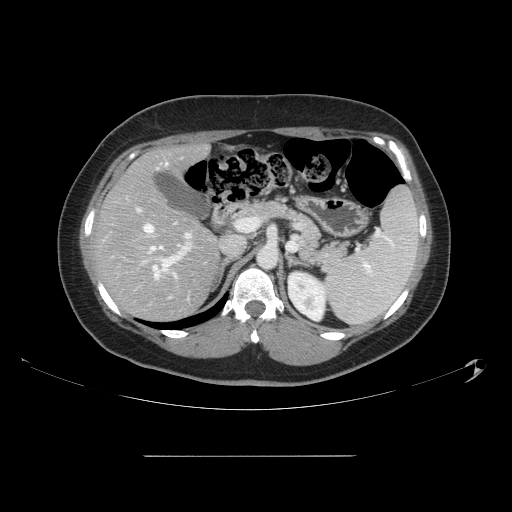
Computed tomography; Liver

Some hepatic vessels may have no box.
Hepatic vessel = 181, 246, 184, 248; 158, 246, 162, 248; 185, 248, 187, 249; 148, 246, 154, 252; 153, 253, 181, 279; 137, 209, 140, 211; 144, 224, 153, 232; 185, 233, 190, 237; 143, 262, 145, 263.